Computed tomography. 512x512 px.
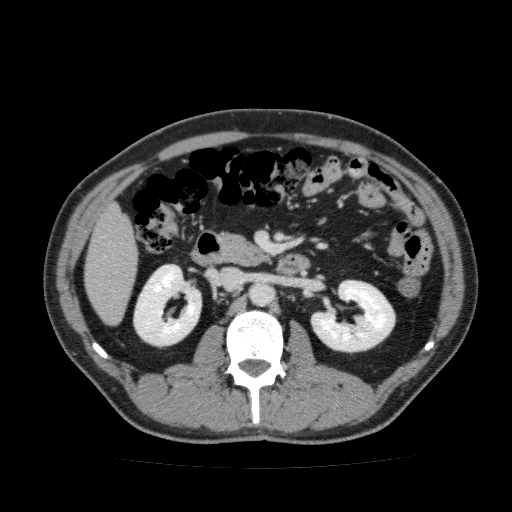

Kidney at bbox(311, 281, 394, 351); bbox(134, 265, 201, 345).
Liver at bbox(83, 201, 138, 326).